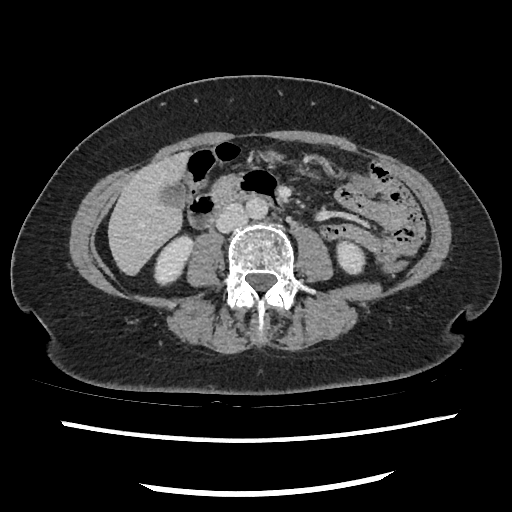 Computed tomography
Pancreas: bounding box 213 175 239 199.